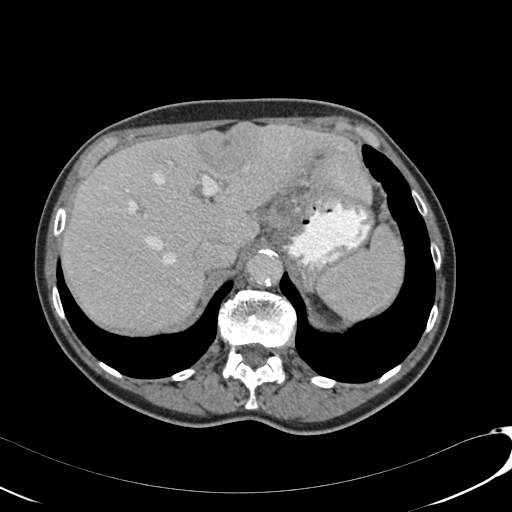

512x512 px. Abdomen. CT scan slice.
{
  "liver": [
    "(63, 124, 371, 331)"
  ],
  "hepatic_lesion": [
    "(199, 123, 260, 172)"
  ]
}